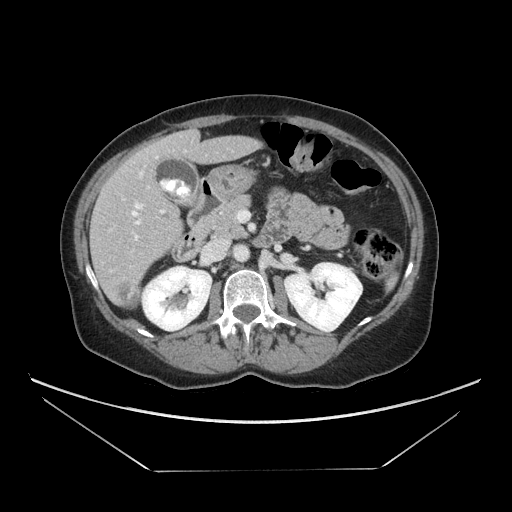
CT. pancreas: <bbox>195, 195, 251, 239</bbox>